Computed tomography, 512x512 px
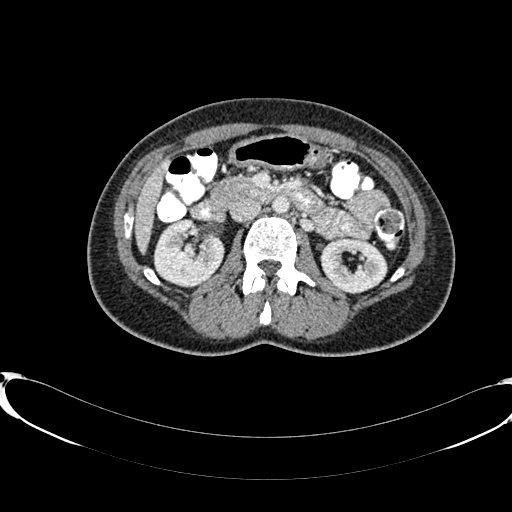
Liver = 134,162,166,252.
Kidney = 155,221,222,285; 322,240,385,291.